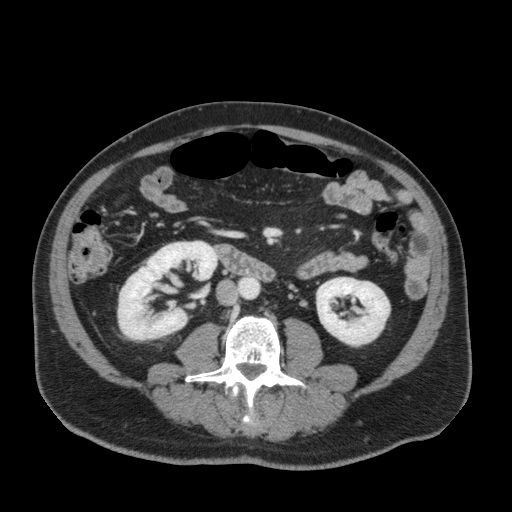 Abdomen. CT image.
Kidney: bounding box 317 277 389 345, 118 241 217 339.